Computed tomography
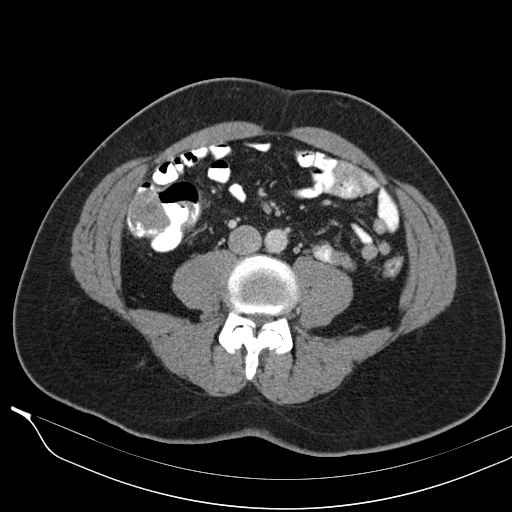 2 colon tumor regions are located at [x1=130, y1=191, x2=169, y2=229], [x1=180, y1=200, x2=194, y2=232].